Image size 512x512, Liver, CT slice, Image width 356 mm, Slice 60 of 86

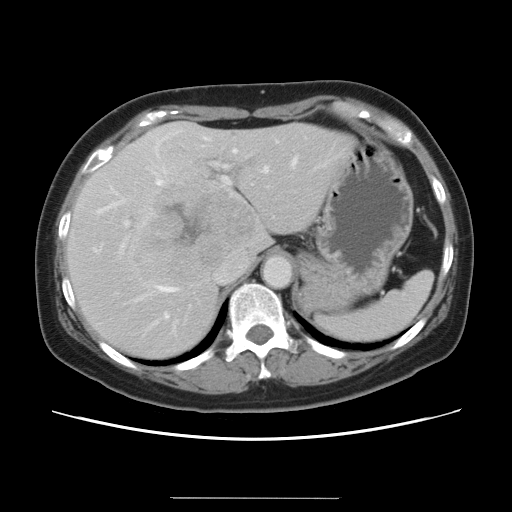
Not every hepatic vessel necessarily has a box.
Liver tumor at region(132, 181, 254, 287).
Principal 15 of 19 hepatic vessel regions at region(292, 158, 296, 165); region(124, 221, 128, 226); region(222, 165, 229, 168); region(110, 189, 115, 193); region(158, 287, 174, 291); region(120, 243, 124, 252); region(221, 176, 230, 184); region(150, 321, 157, 327); region(93, 246, 101, 252); region(173, 320, 176, 333); region(156, 140, 162, 153); region(263, 167, 266, 172); region(156, 181, 162, 184); region(164, 314, 168, 319); region(96, 200, 121, 214).